Computed tomography. Abdomen.

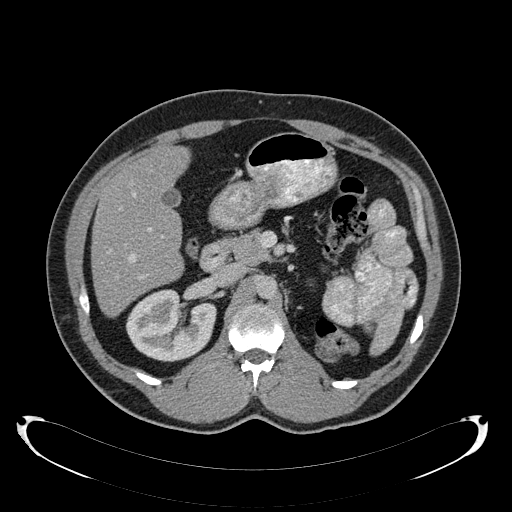
* liver: [91, 147, 188, 316]
* kidney: [126, 290, 215, 360]